CT image | Abdomen

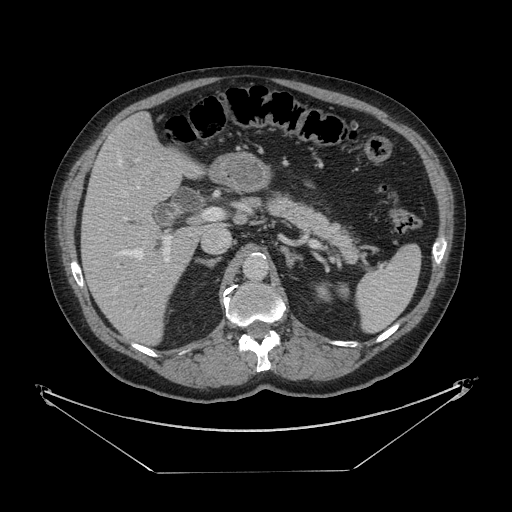

The pancreas is bounded by region(269, 196, 357, 262).